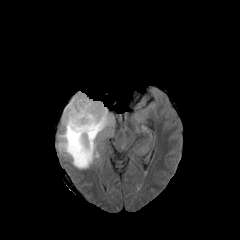
FLAIR magnetic resonance.
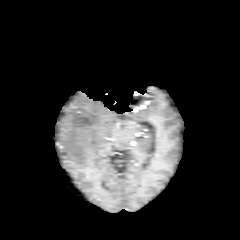
Same slice, T1-weighted MRI.
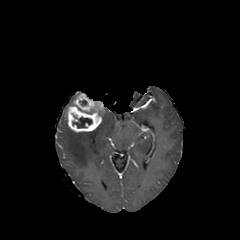
Same slice, post-contrast T1-weighted MR image.
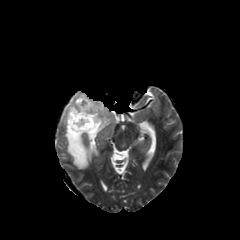
T2-weighted magnetic resonance of the same slice.
Head.
Non-enhancing tumor core at (72,116,92,128).
Enhancing tumor at (63,92,105,132).
Edema at (58,108,114,168).